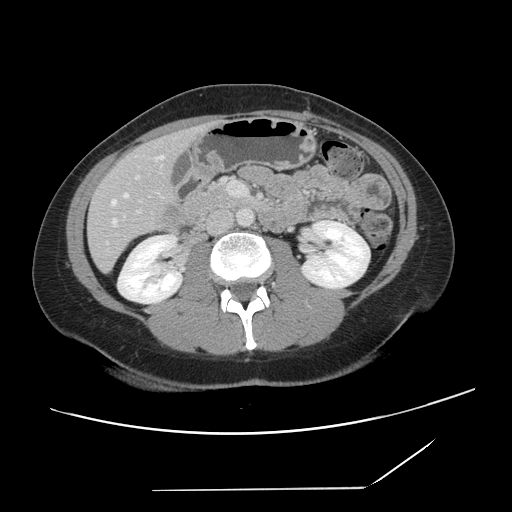 CT scan slice; Liver

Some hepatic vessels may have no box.
Segmented structures:
• liver tumor: rect(164, 205, 180, 226)
• hepatic vessel: rect(113, 219, 116, 225); rect(124, 194, 127, 197); rect(161, 163, 161, 166); rect(112, 200, 115, 204); rect(136, 176, 138, 178); rect(155, 155, 163, 161); rect(106, 242, 107, 243); rect(137, 210, 139, 212)